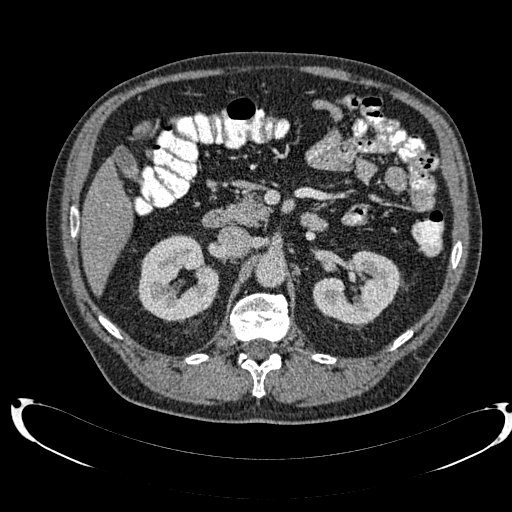

Liver, Image size 512x512, Computed tomography
Liver: x1=82, y1=158, x2=132, y2=294; x1=135, y1=123, x2=150, y2=133.
Kidney: x1=138, y1=235, x2=218, y2=321; x1=313, y1=251, x2=400, y2=325.